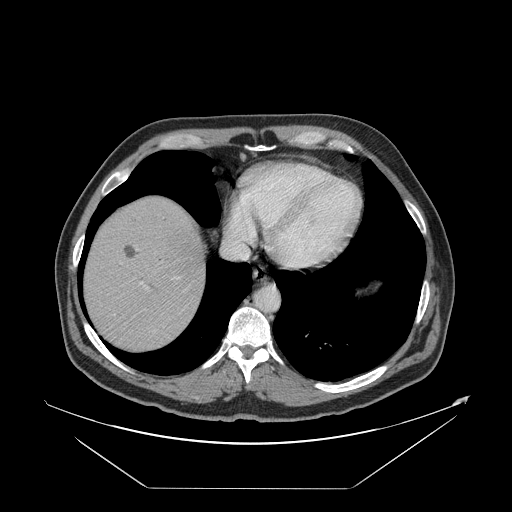 512x512, CT
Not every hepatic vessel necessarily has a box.
3 hepatic vessel regions appear at box=[174, 277, 179, 278]; box=[223, 229, 254, 259]; box=[139, 283, 144, 286].